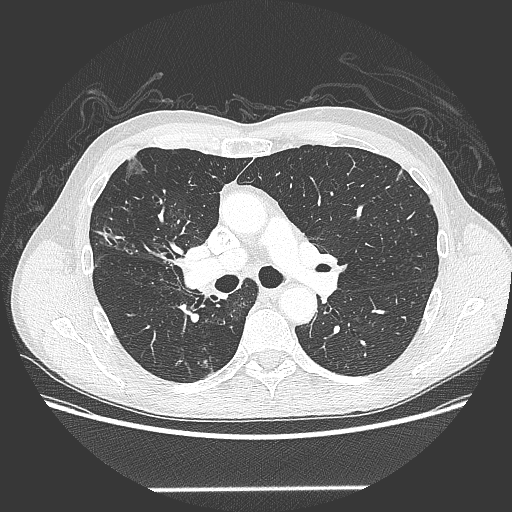 Thorax; CT

<segmentation>
  <lung_tumor>395 168 405 181</lung_tumor>
</segmentation>